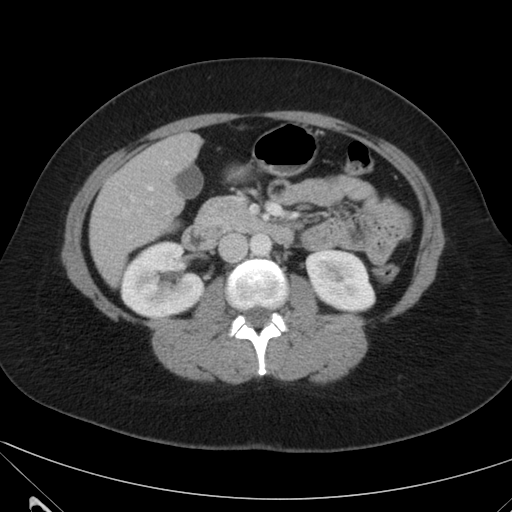

Liver, Computed tomography
Kidney: bounding box [122,243,202,316], [309,251,373,309].
Liver: bounding box [90,132,201,286].